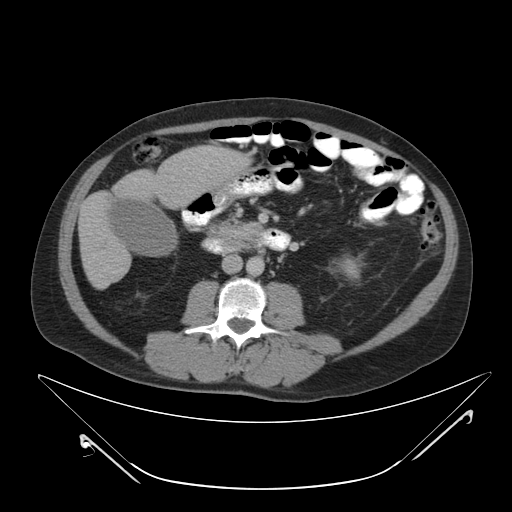 CT scan slice

Pancreas at [x1=205, y1=220, x2=264, y2=251].